Liver, Slice index 53, Image width 291 mm, CT

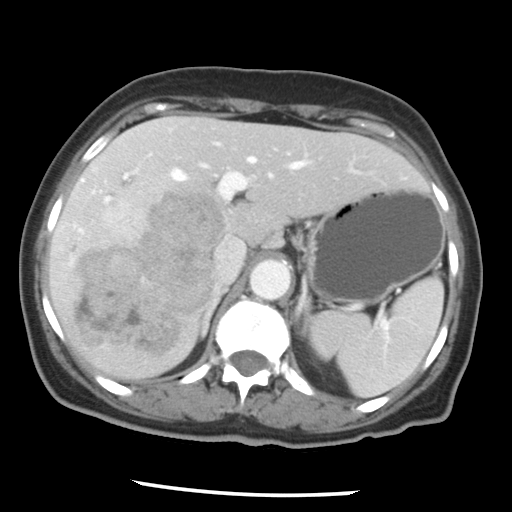

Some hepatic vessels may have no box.
The liver tumor is located at (70, 185, 226, 360). 10 hepatic vessel regions appear at (63, 231, 65, 232), (169, 167, 187, 181), (81, 178, 84, 181), (219, 167, 246, 198), (292, 161, 306, 169), (269, 174, 271, 176), (247, 156, 256, 162), (219, 238, 243, 279), (92, 188, 101, 193), (62, 247, 63, 249).